240x240 px
FLAIR MR.
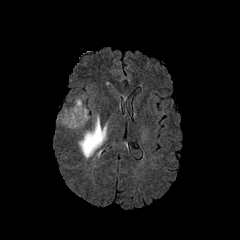
T1-weighted MR image.
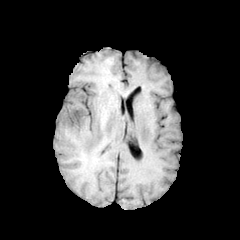
Post-contrast T1-weighted MR image.
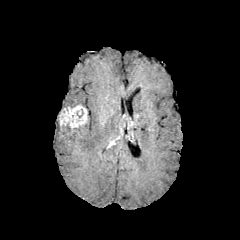
T2-weighted MR image.
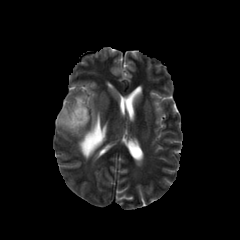
The enhancing tumor is located at (58, 106, 87, 127). 2 edema regions are located at (78, 114, 108, 159), (73, 96, 82, 107).